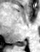 Image size 40x52, MR image
The posterior hippocampus appears at region(17, 41, 26, 46).